FLAIR magnetic resonance.
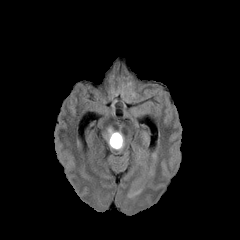
T1-weighted MR.
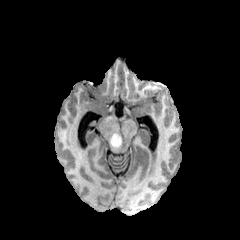
Post-contrast T1-weighted MR image.
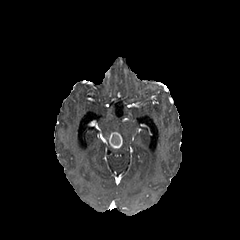
T2-weighted MR.
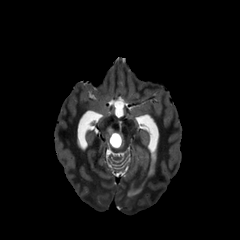
240x240 px; Brain
The non-enhancing tumor core is at [x1=111, y1=134, x2=120, y2=145]. The enhancing tumor lies within [x1=109, y1=131, x2=122, y2=149].